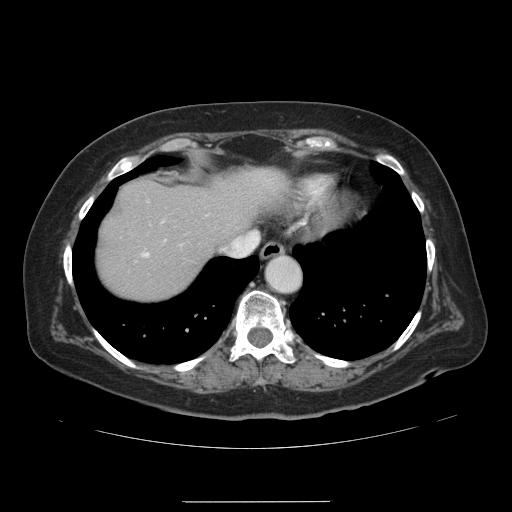 CT. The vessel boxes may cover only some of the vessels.
<segmentation>
  <hepatic_vessel>[221, 248, 223, 250], [233, 237, 242, 242]</hepatic_vessel>
</segmentation>